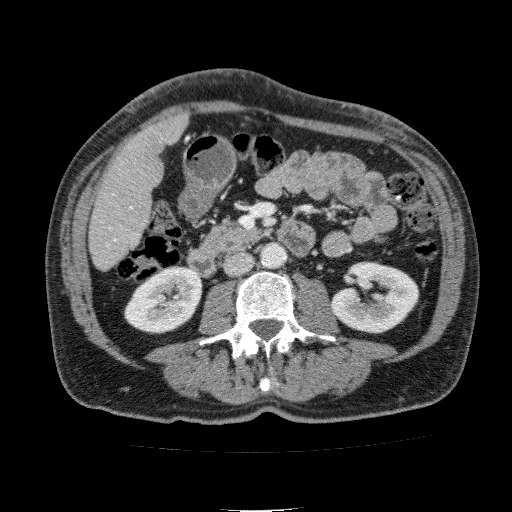

Abdomen | CT image
Liver: rect(89, 111, 191, 270).
Kidney: rect(332, 263, 417, 331); rect(125, 267, 201, 332).